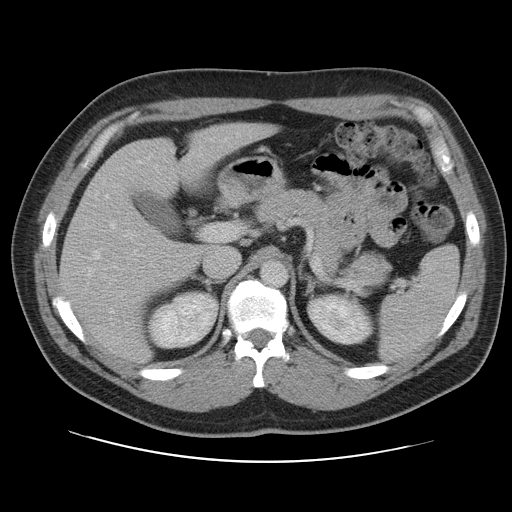

Abdomen; CT; 512x512 px
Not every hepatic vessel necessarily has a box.
Hepatic vessel = {"x1": 86, "y1": 267, "x2": 92, "y2": 276}, {"x1": 150, "y1": 230, "x2": 154, "y2": 231}, {"x1": 89, "y1": 251, "x2": 99, "y2": 259}, {"x1": 110, "y1": 310, "x2": 114, "y2": 313}, {"x1": 149, "y1": 263, "x2": 152, "y2": 266}, {"x1": 134, "y1": 249, "x2": 137, "y2": 253}, {"x1": 125, "y1": 230, "x2": 131, "y2": 236}, {"x1": 161, "y1": 236, "x2": 180, "y2": 246}, {"x1": 110, "y1": 223, "x2": 114, "y2": 227}.